Brain; Slice 59 of 155; Image width 240 mm; 240x240 px
FLAIR MRI.
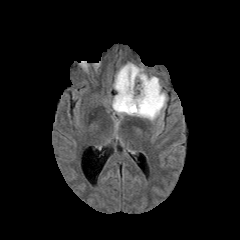
T1-weighted MR.
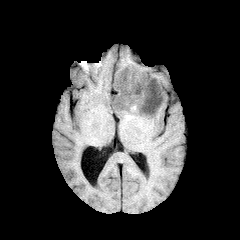
Post-contrast T1-weighted MRI.
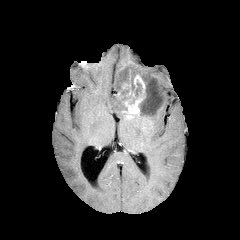
T2-weighted MR image.
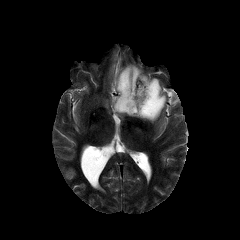
* enhancing tumor: rect(118, 74, 145, 113); rect(120, 82, 129, 91)
* non-enhancing tumor core: rect(116, 97, 127, 111); rect(138, 84, 156, 115); rect(118, 74, 142, 99)
* edema: rect(110, 62, 170, 125)